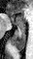 Hippocampus. MR image.
{"anterior_hippocampus": ["10, 14, 24, 26"], "posterior_hippocampus": ["12, 27, 25, 50"]}